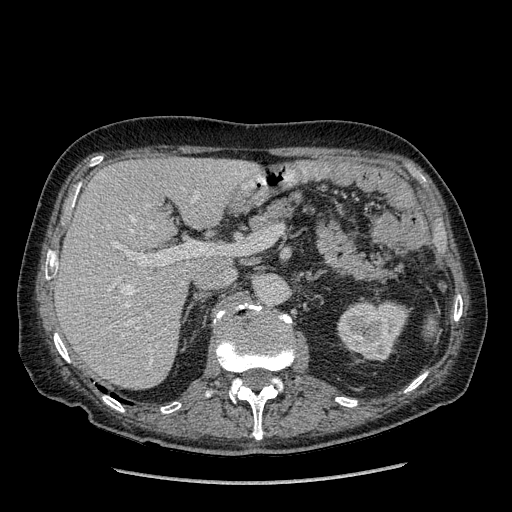

CT slice. Liver.
Kidney: bounding box x1=337 y1=302 x2=408 y2=360.
Liver: bounding box x1=55 y1=157 x2=257 y2=389.